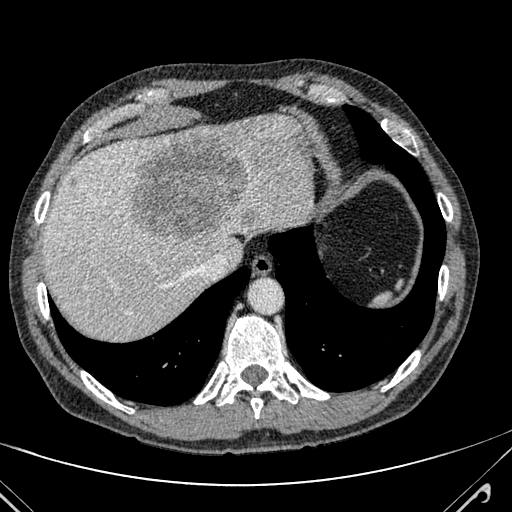
CT image; Abdomen
hepatic_lesion:
  - 243 211 257 224
  - 132 134 245 245
liver:
  - 44 115 313 339